Slice 66/155 | 240x240 px | Brain
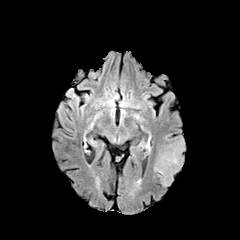
FLAIR MR.
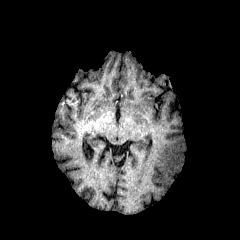
T1-weighted MR image.
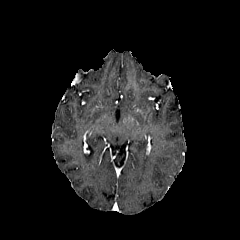
Same slice, post-contrast T1-weighted MR image.
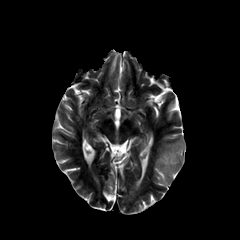
Same slice, T2-weighted MR image.
Non-enhancing tumor core = [x1=167, y1=140, x2=185, y2=164].
Edema = [x1=152, y1=133, x2=184, y2=187].